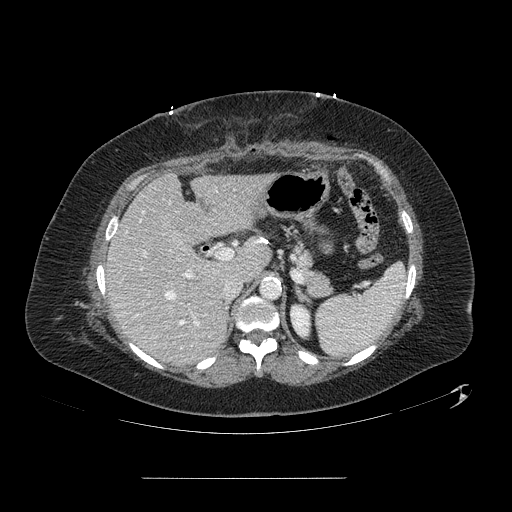
512x512 | Computed tomography
pancreas:
  - (x1=292, y1=240, x2=332, y2=297)